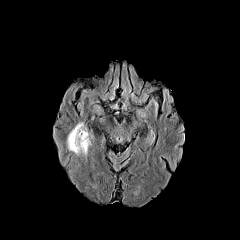
FLAIR MR.
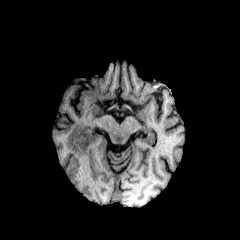
T1-weighted MRI.
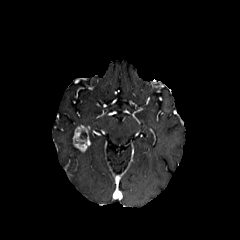
Post-contrast T1-weighted MR of the same slice.
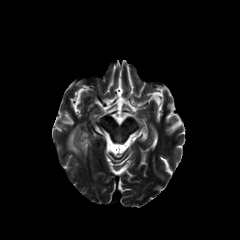
T2-weighted MR.
240x240 px. Head.
{
  "edema": [
    "[66,126,88,156]"
  ],
  "non-enhancing_tumor_core": [
    "[80,130,87,139]"
  ],
  "enhancing_tumor": [
    "[72,124,90,151]"
  ]
}